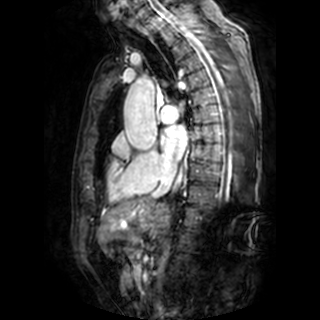 Heart, MRI
The left atrium is located at (x1=160, y1=125, x2=187, y2=160).